Image size 240x240. Head. Image width 240 mm.
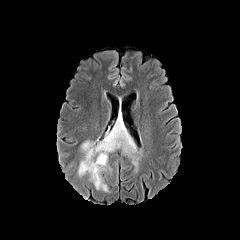
FLAIR magnetic resonance.
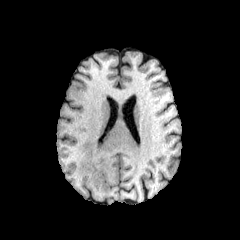
Same slice, T1-weighted magnetic resonance.
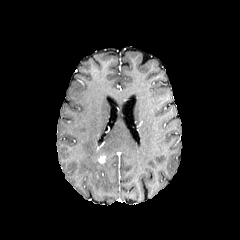
Post-contrast T1-weighted MR image.
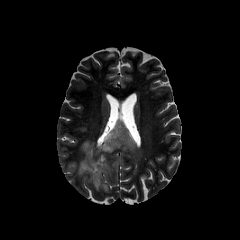
T2-weighted magnetic resonance.
2 edema regions are located at [78, 140, 107, 190], [100, 116, 135, 153]. The enhancing tumor is at [97, 156, 105, 164].